Image size 512x512. Slice 348/493. Computed tomography.

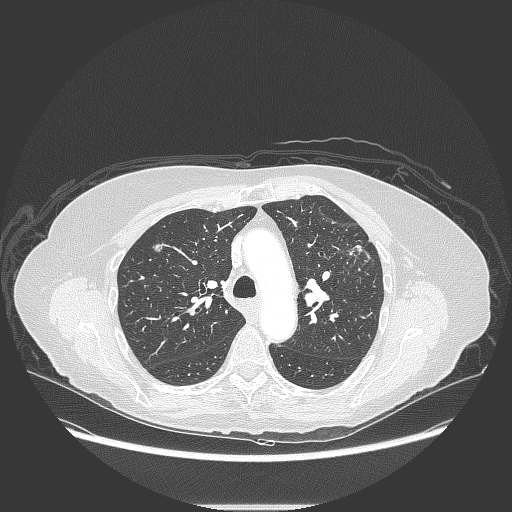
lung_tumor:
  - bbox=[352, 245, 364, 252]